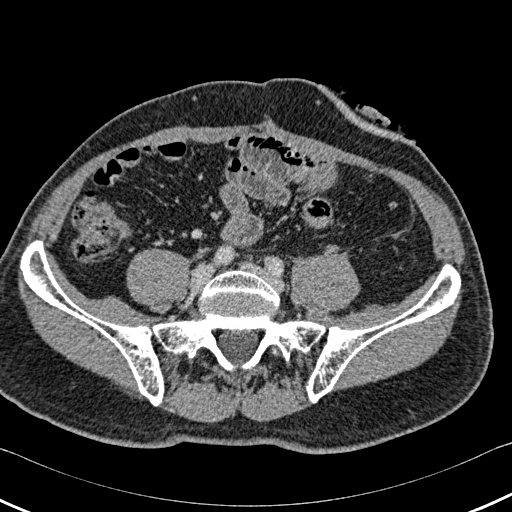

Image size 512x512; CT image

The bone is bounded by [x1=21, y1=241, x2=460, y2=405].